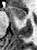
Image size 37x50, MRI
The anterior hippocampus appears at [11, 7, 26, 20].